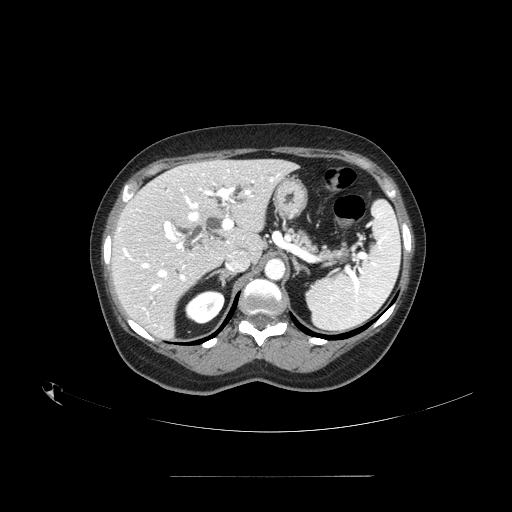

CT scan slice
The pancreas appears at <bbox>294, 227, 348, 262</bbox>.